FLAIR MRI.
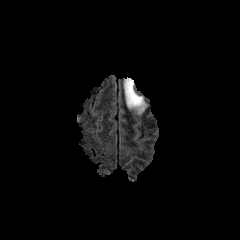
T1-weighted MR.
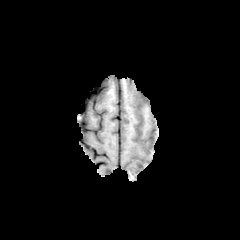
Post-contrast T1-weighted MRI.
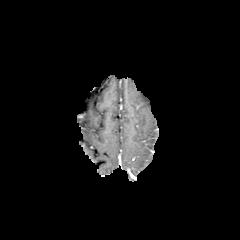
T2-weighted MRI.
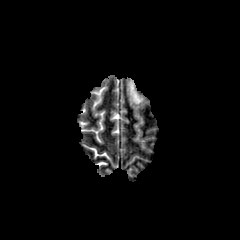
Image size 240x240
{
  "edema": [
    "left=126, top=80, right=146, bottom=111"
  ]
}